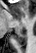 MRI slice. The posterior hippocampus lies within box(14, 33, 27, 46). The anterior hippocampus is located at box(14, 16, 15, 17).